Field of view 393 mm wide, 1.50 mm slice spacing. CT scan slice. Abdomen.

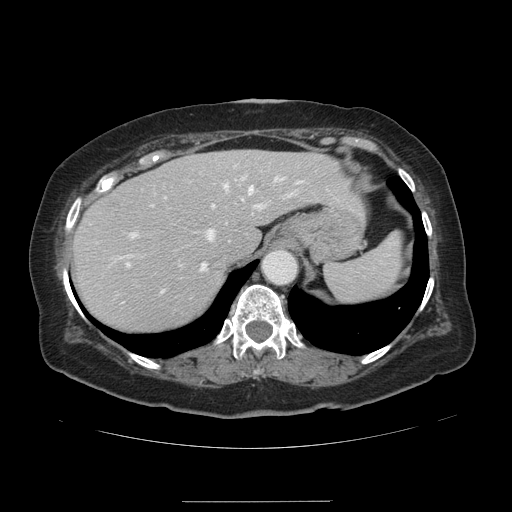

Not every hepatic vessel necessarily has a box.
Hepatic vessel = box(248, 186, 252, 192); box(211, 204, 213, 207); box(223, 183, 227, 188); box(296, 180, 301, 182); box(206, 229, 213, 238); box(160, 290, 162, 292); box(164, 196, 165, 197); box(255, 203, 263, 207); box(127, 262, 128, 265); box(121, 255, 130, 257); box(274, 176, 282, 180); box(130, 232, 135, 236); box(240, 176, 244, 178); box(179, 264, 181, 265); box(287, 192, 294, 195).